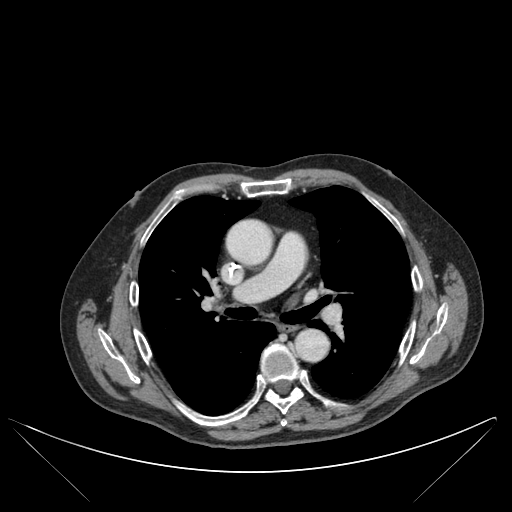

CT scan slice
2 lung regions are bounded by 280,186,410,398; 139,196,275,415. 12 bone regions are bounded by 241,179,290,196; 410,305,447,363; 266,388,302,413; 134,329,151,363; 375,201,398,224; 322,399,337,405; 142,210,163,241; 176,344,311,425; 411,266,422,290; 130,282,138,305; 399,322,415,362; 99,331,139,383.